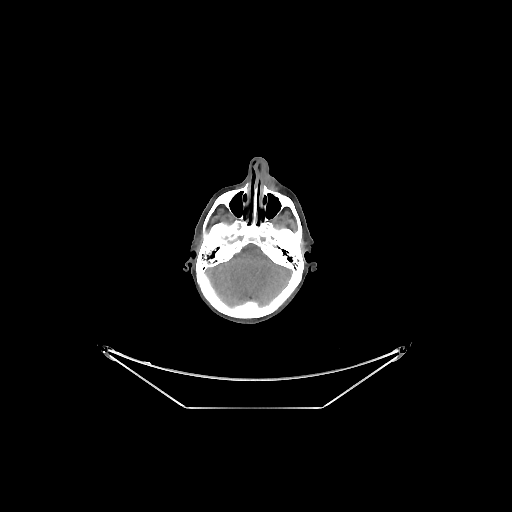
512x512 | Brain | CT
The brain is bounded by x1=206 y1=243 x2=291 y2=307. The bone is located at x1=196 y1=183 x2=303 y2=318.